Head
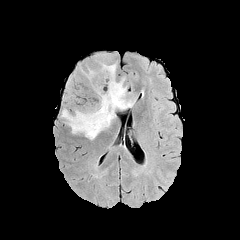
FLAIR MR image.
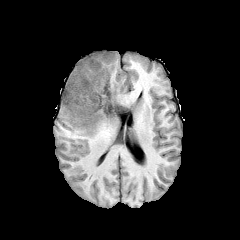
T1-weighted MRI.
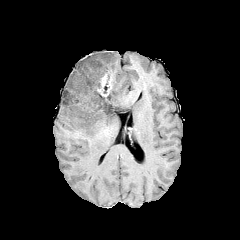
Post-contrast T1-weighted MR image of the same slice.
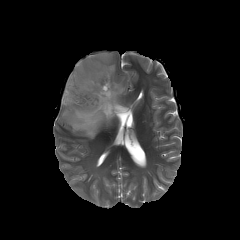
Same slice, T2-weighted MRI.
non-enhancing_tumor_core:
  - <bbox>95, 70, 113, 113</bbox>
edema:
  - <bbox>61, 53, 135, 139</bbox>
enhancing_tumor:
  - <bbox>98, 76, 111, 96</bbox>